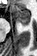 MRI slice | 37x56

The anterior hippocampus is located at [12,6,30,24].